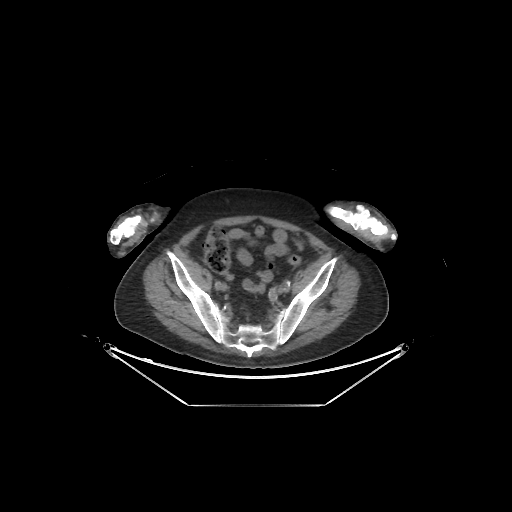

CT image
bone:
  - x1=328, y1=205, x2=395, y2=239
  - x1=167, y1=251, x2=336, y2=356
  - x1=110, y1=215, x2=145, y2=244